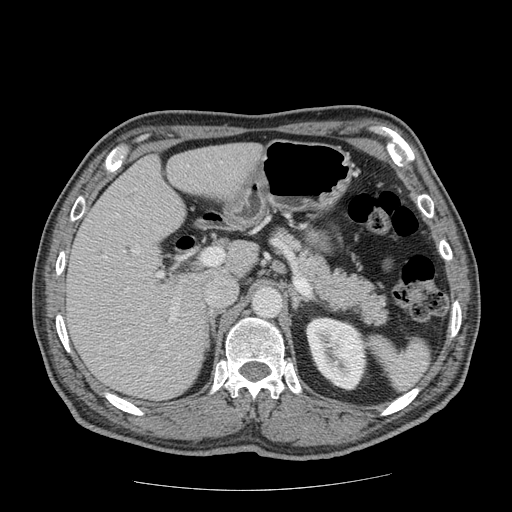
CT image
pancreas: (x1=270, y1=223, x2=390, y2=328)